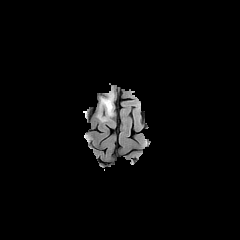
FLAIR MR.
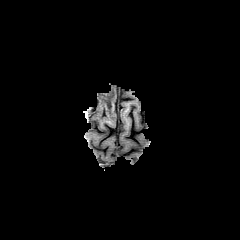
T1-weighted MR of the same slice.
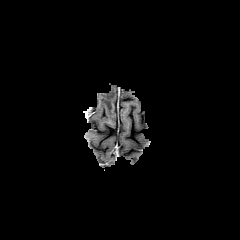
Post-contrast T1-weighted MR.
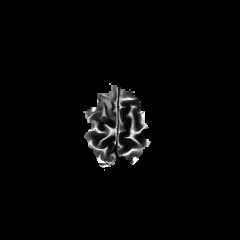
T2-weighted MR of the same slice.
240x240, Brain
The edema is located at 97, 91, 114, 121. The non-enhancing tumor core is located at 100, 100, 112, 112.